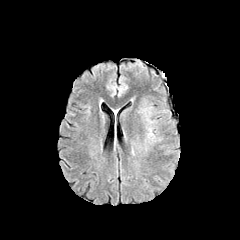
FLAIR MR.
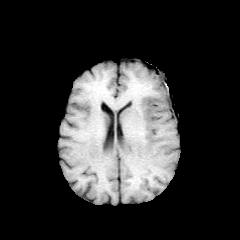
T1-weighted MR image of the same slice.
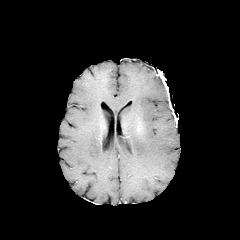
Post-contrast T1-weighted MRI.
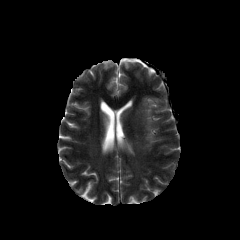
Same slice, T2-weighted MRI.
Brain
{
  "edema": [
    "[141, 107, 156, 142]"
  ]
}